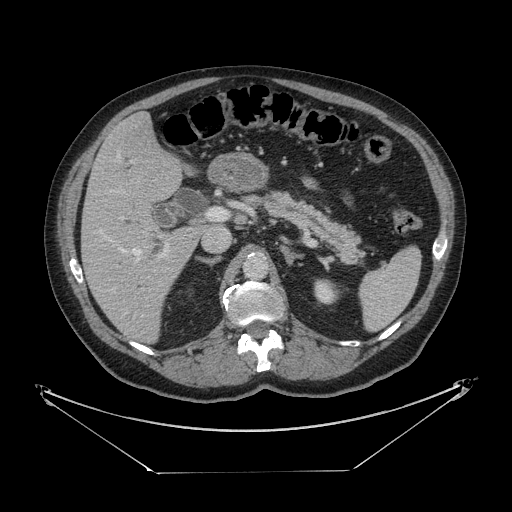

CT scan slice; 512x512
<segmentation>
  <pancreas>[x1=264, y1=194, x2=362, y2=263]</pancreas>
</segmentation>